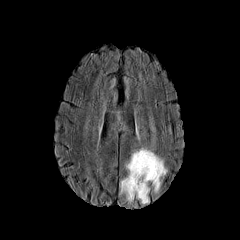
FLAIR MR.
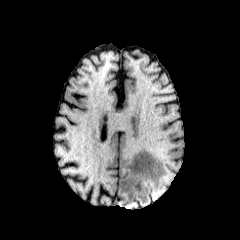
T1-weighted magnetic resonance.
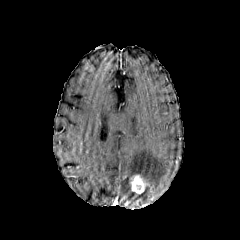
Same slice, post-contrast T1-weighted MR image.
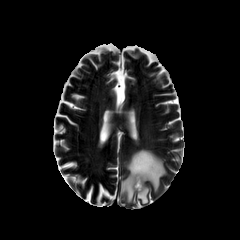
T2-weighted MR.
Brain
The enhancing tumor is located at box(131, 175, 147, 193). The edema appears at box(118, 149, 167, 205).